FLAIR MR.
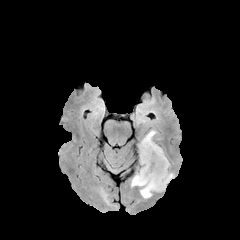
T1-weighted MR.
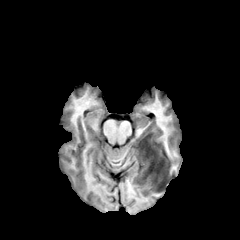
Post-contrast T1-weighted MRI.
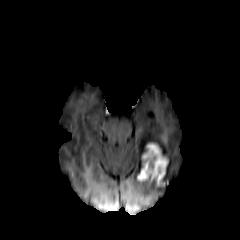
T2-weighted magnetic resonance.
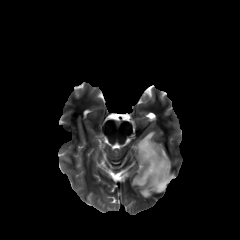
Brain
Enhancing tumor = region(137, 143, 168, 186).
Edema = region(131, 161, 174, 197); region(138, 130, 156, 173).